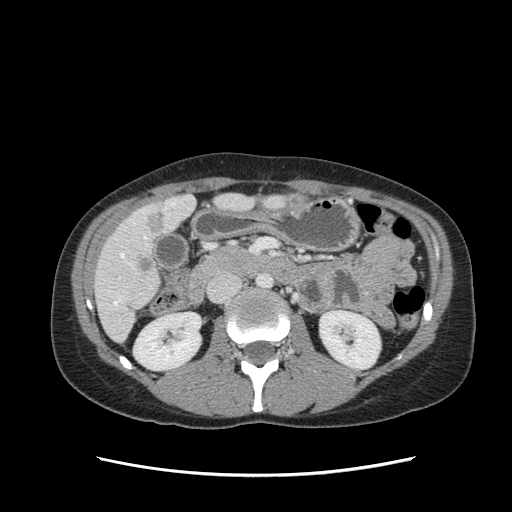 CT scan slice, Abdomen, Image size 512x512
pancreas: box=[211, 247, 264, 275]